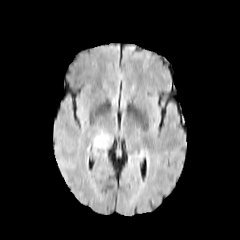
FLAIR MR image.
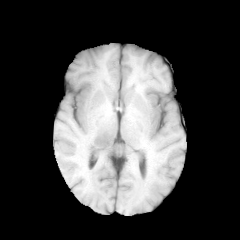
T1-weighted MR of the same slice.
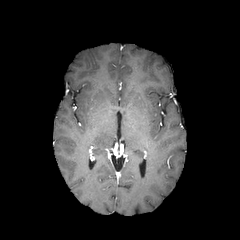
Post-contrast T1-weighted MR of the same slice.
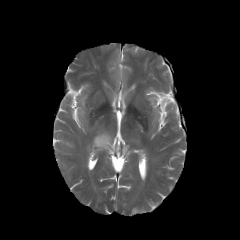
T2-weighted MR image of the same slice.
240x240 px.
Findings:
• edema: {"x1": 94, "y1": 135, "x2": 110, "y2": 147}